Slice 26 of 37. MR image. Hippocampus. 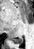
Posterior hippocampus at l=11, t=37, r=22, b=43.